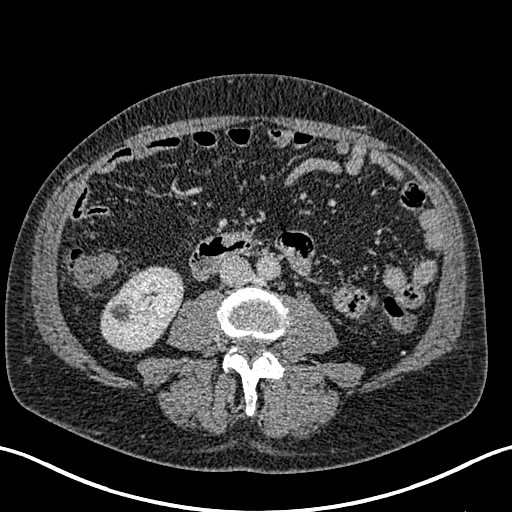 CT slice.
{"kidney": ["box=[101, 268, 182, 350]"]}